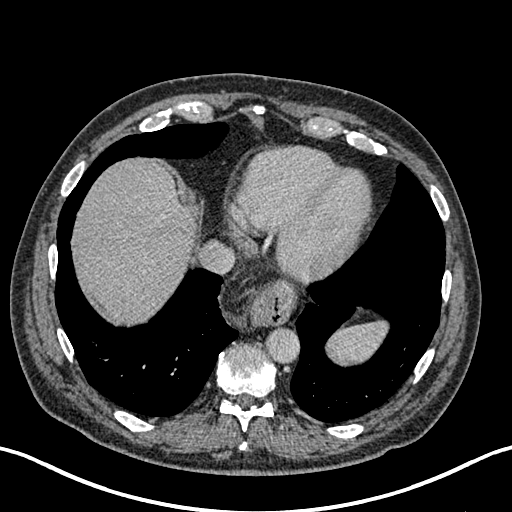

Abdomen | CT
hepatic lesion: [145, 240, 153, 248] | liver: [73, 157, 198, 321]